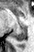
Hippocampus. MR image.
The posterior hippocampus is bounded by x1=12 y1=27 x2=26 y2=40.